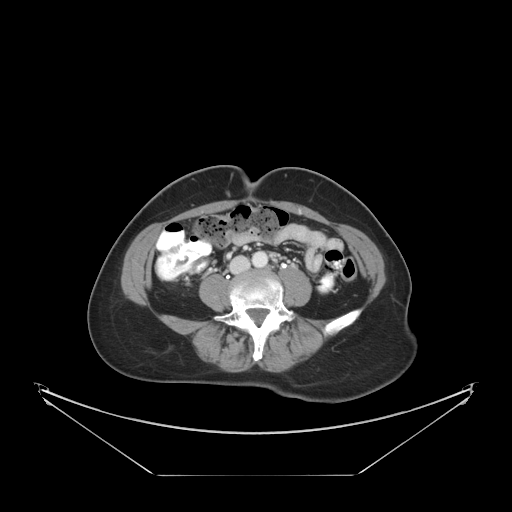
CT slice
Findings:
• colon tumor: 175 254 188 265, 169 243 182 253